Liver; CT 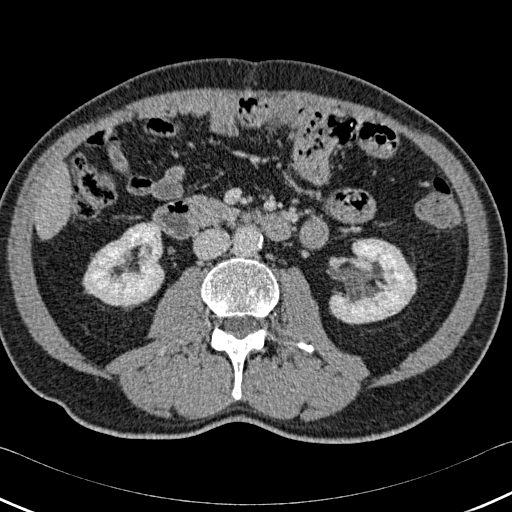

3 bone regions are located at (x1=201, y1=258, x2=278, y2=317), (x1=211, y1=327, x2=266, y2=399), (x1=296, y1=342, x2=313, y2=351). 2 kidney regions are located at (x1=330, y1=239, x2=415, y2=322), (x1=84, y1=223, x2=163, y2=305). The liver lies within (x1=34, y1=167, x2=71, y2=238).